Computed tomography. Slice index 27. Abdomen.

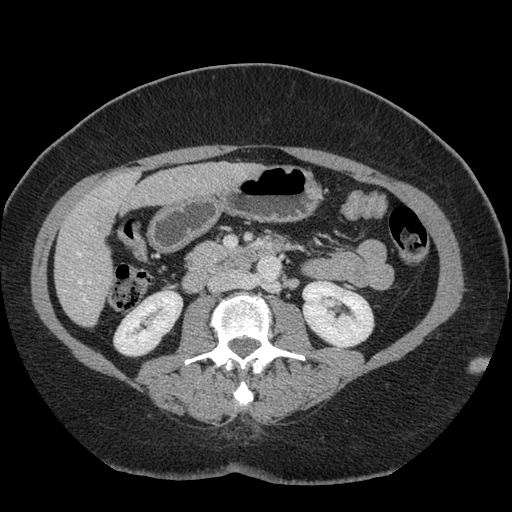 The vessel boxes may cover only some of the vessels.
4 hepatic vessel regions appear at 79 280 82 283, 82 294 87 301, 89 282 90 283, 77 252 80 255.